FLAIR MRI.
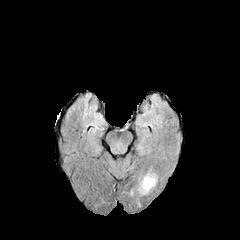
T1-weighted MR.
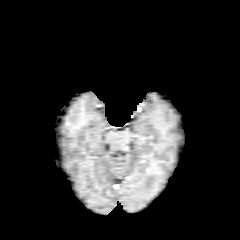
Post-contrast T1-weighted MRI.
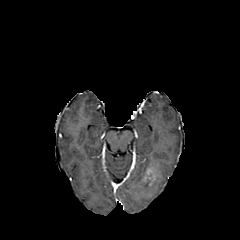
T2-weighted MR image.
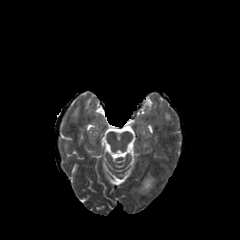
The edema lies within 138, 173, 156, 194.